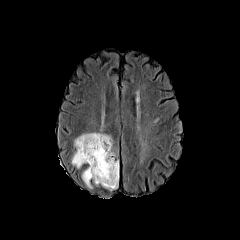
FLAIR magnetic resonance.
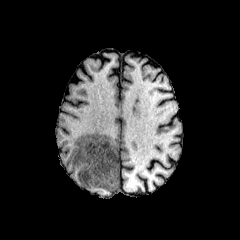
T1-weighted MRI.
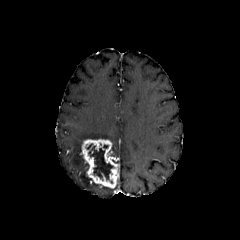
Same slice, post-contrast T1-weighted MRI.
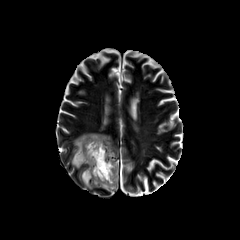
T2-weighted MRI.
240x240 px
Findings:
• non-enhancing tumor core: [x1=88, y1=145, x2=113, y2=180]
• enhancing tumor: [x1=80, y1=138, x2=119, y2=188]
• edema: [x1=71, y1=133, x2=110, y2=168], [x1=82, y1=169, x2=91, y2=188]